MR; Slice index 16 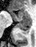

Anterior hippocampus at box(9, 10, 31, 21).
Posterior hippocampus at box(17, 22, 30, 33).